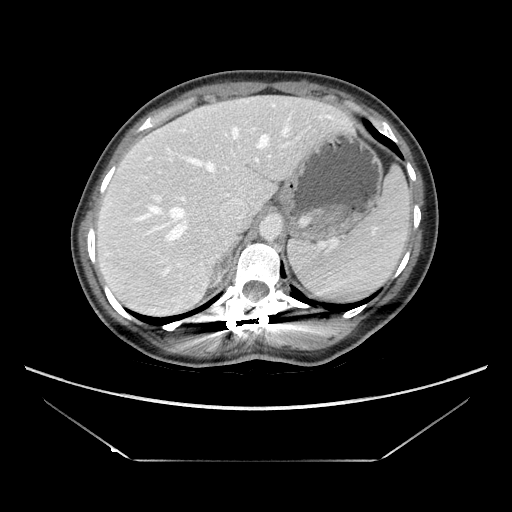 CT slice; 512x512; Liver
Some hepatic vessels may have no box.
Hepatic vessel: left=257, top=136, right=268, bottom=148; left=221, top=198, right=244, bottom=215; left=234, top=130, right=236, bottom=134; left=237, top=214, right=243, bottom=218; left=202, top=162, right=215, bottom=173; left=167, top=207, right=187, bottom=240; left=150, top=207, right=164, bottom=215.